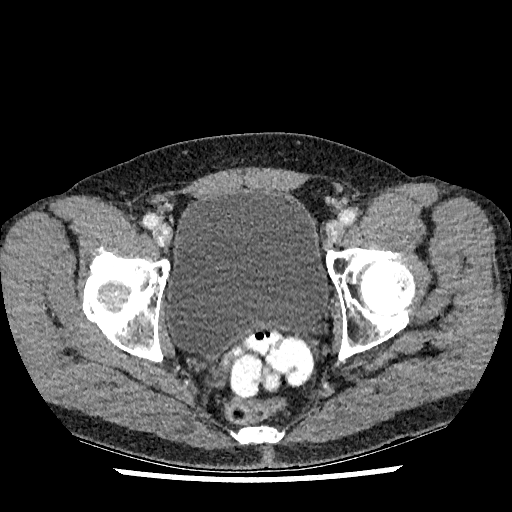 Lower abdomen, Image size 512x512, CT scan slice

The urinary bladder lies within bbox=[165, 189, 328, 355].